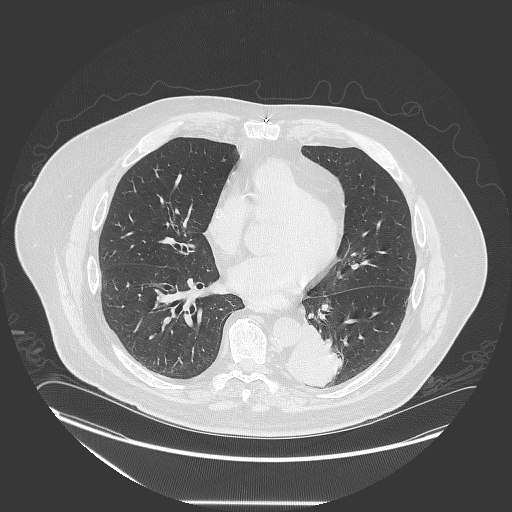 512x512; Computed tomography; Chest
lung tumor: box=[287, 315, 345, 388]